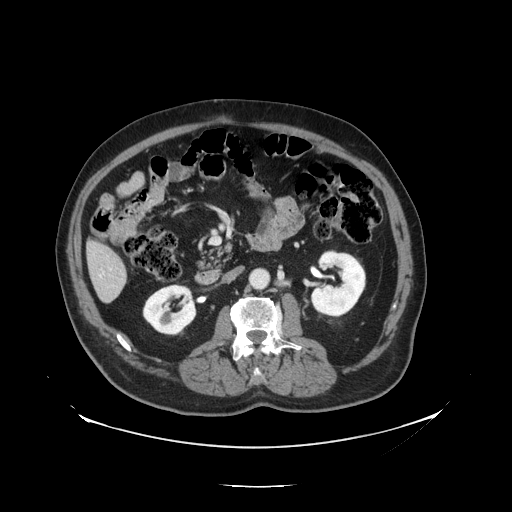 CT scan slice, 512x512
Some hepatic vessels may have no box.
hepatic_vessel:
  - {"x1": 100, "y1": 274, "x2": 102, "y2": 277}